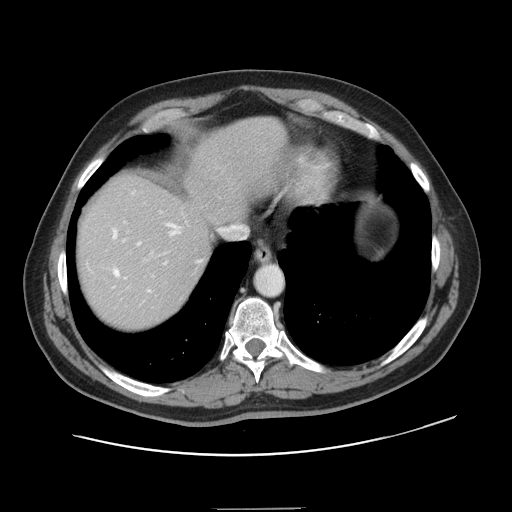 Computed tomography
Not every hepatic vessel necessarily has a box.
<segmentation>
  <hepatic_vessel>left=137, top=242, right=139, bottom=244; left=114, top=269, right=118, bottom=275; left=167, top=223, right=180, bottom=232; left=113, top=228, right=116, bottom=237; left=147, top=289, right=149, bottom=291; left=197, top=261, right=199, bottom=262</hepatic_vessel>
</segmentation>